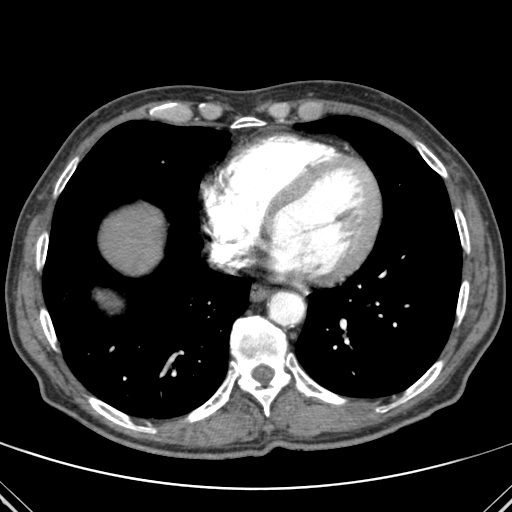 CT slice

* bone: bbox=[36, 233, 48, 268]; bbox=[40, 309, 56, 348]; bbox=[54, 158, 77, 193]; bbox=[403, 361, 442, 401]; bbox=[455, 209, 469, 250]; bbox=[89, 397, 155, 433]; bbox=[457, 281, 468, 321]; bbox=[186, 316, 345, 422]; bbox=[417, 143, 447, 177]; bbox=[150, 103, 176, 113]; bbox=[231, 117, 264, 127]
* liver: bbox=[100, 206, 164, 275]
* lung: bbox=[42, 120, 250, 418]; bbox=[295, 115, 461, 397]